FLAIR magnetic resonance.
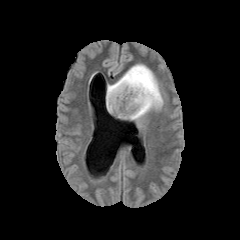
T1-weighted magnetic resonance.
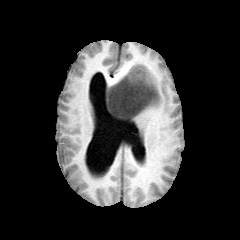
Post-contrast T1-weighted MR.
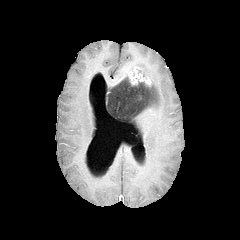
T2-weighted magnetic resonance.
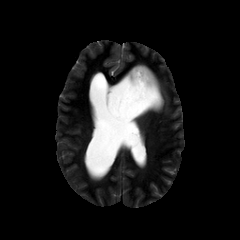
Head
Enhancing tumor = <box>111,65,153,87</box>.
Edema = <box>123,61,166,121</box>.
Non-enhancing tumor core = <box>106,78,157,121</box>.